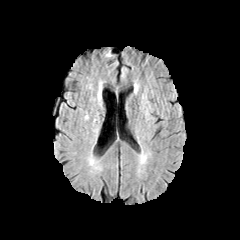
FLAIR magnetic resonance.
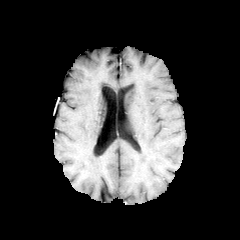
T1-weighted magnetic resonance.
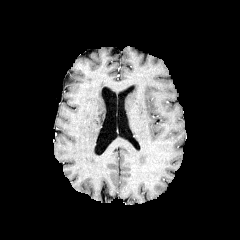
Same slice, post-contrast T1-weighted MR image.
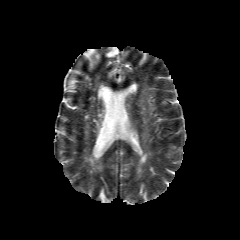
Same slice, T2-weighted MR.
- edema: <box>142,89,150,120</box>